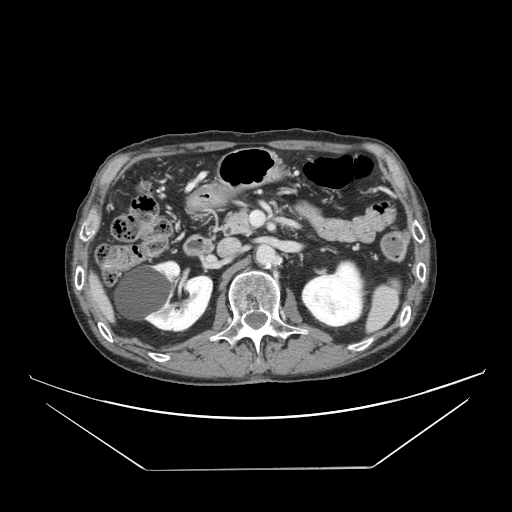 CT image
Pancreas: bounding box left=218, top=207, right=256, bottom=238.